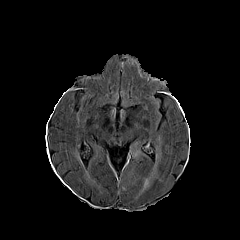
FLAIR MR.
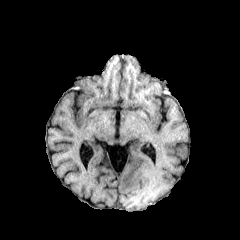
T1-weighted MR image.
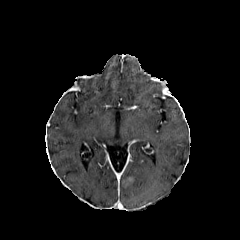
Post-contrast T1-weighted MRI.
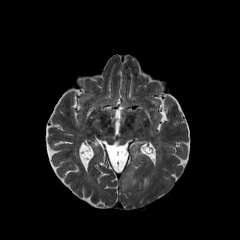
T2-weighted MR.
Brain
<segmentation>
  <enhancing_tumor>(122,177,135,188)</enhancing_tumor>
  <edema>(131,150,143,158), (151,144,160,175), (139,177,150,194)</edema>
</segmentation>